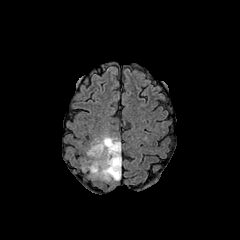
FLAIR MR image.
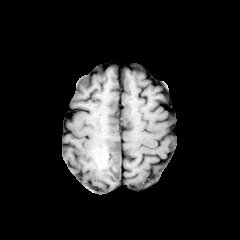
T1-weighted MR of the same slice.
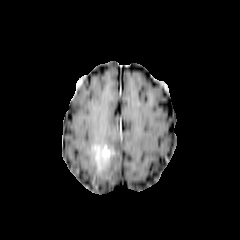
Same slice, post-contrast T1-weighted MR image.
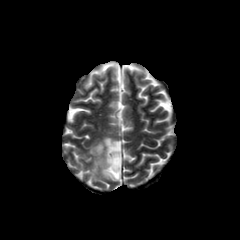
T2-weighted magnetic resonance.
Brain.
Enhancing tumor: 91,145,113,170.
Edema: 82,132,121,181.
Non-enhancing tumor core: 97,143,119,177.